FLAIR MRI.
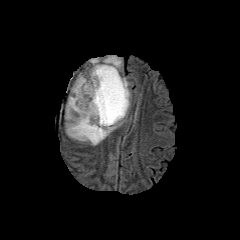
T1-weighted MR image.
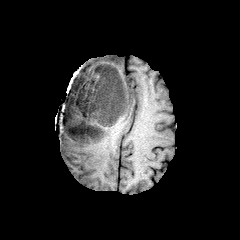
Post-contrast T1-weighted magnetic resonance.
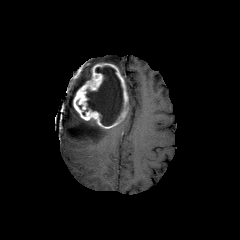
T2-weighted MR image.
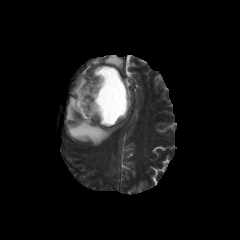
240x240 px
<segmentation>
  <enhancing_tumor>bbox(72, 62, 128, 128)</enhancing_tumor>
  <edema>bbox(124, 77, 134, 110); bbox(65, 55, 125, 145)</edema>
  <non-enhancing_tumor_core>bbox(86, 66, 123, 125)</non-enhancing_tumor_core>
</segmentation>